FLAIR magnetic resonance.
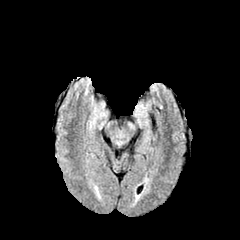
T1-weighted magnetic resonance.
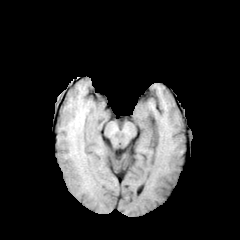
Post-contrast T1-weighted MR image.
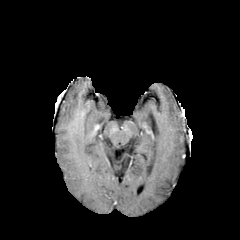
T2-weighted magnetic resonance.
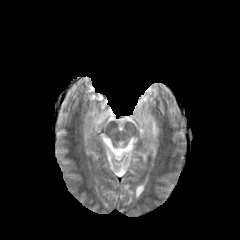
240x240 px
Edema = box(136, 105, 147, 122).